FLAIR magnetic resonance.
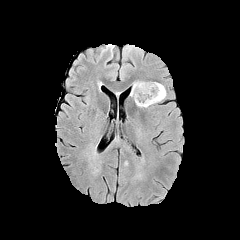
T1-weighted MRI.
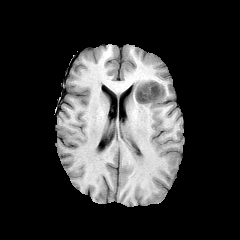
Post-contrast T1-weighted MRI.
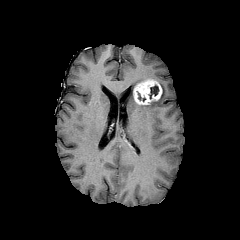
T2-weighted MRI.
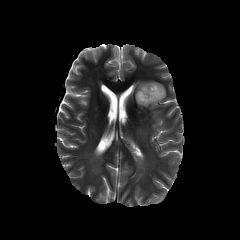
Head
Non-enhancing tumor core at 148:84:159:99, 136:91:146:102.
Edema at 129:80:143:96, 136:84:166:107.
Enhancing tumor at 133:79:161:104.